CT. Image size 512x512. Slice 244 of 565. Abdomen. 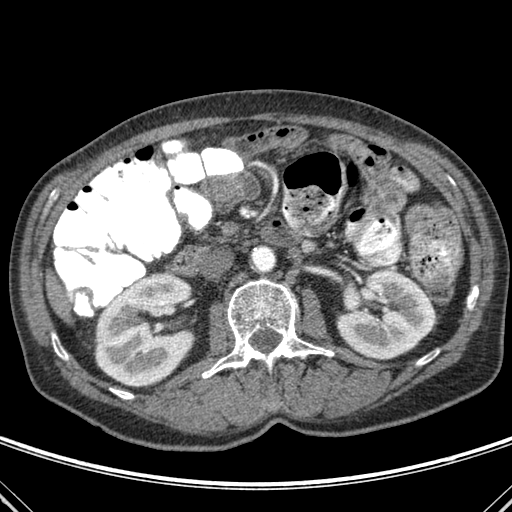
2 liver regions appear at <bbox>55, 309, 70, 324</bbox>, <bbox>46, 271, 67, 306</bbox>. 6 bone regions are located at <bbox>467, 286, 478, 309</bbox>, <bbox>241, 209, 249, 217</bbox>, <bbox>110, 388, 133, 399</bbox>, <bbox>202, 279, 333, 378</bbox>, <bbox>52, 333, 67, 359</bbox>, <bbox>416, 350, 438, 365</bbox>. 3 kidney regions appear at <bbox>338, 271, 434, 358</bbox>, <bbox>345, 288, 358, 309</bbox>, <bbox>96, 274, 192, 385</bbox>.